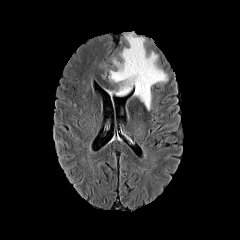
FLAIR MRI.
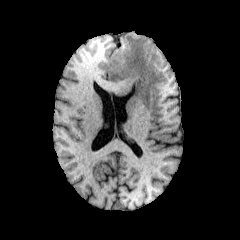
T1-weighted MRI of the same slice.
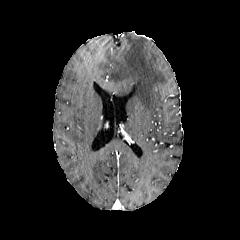
Post-contrast T1-weighted MRI.
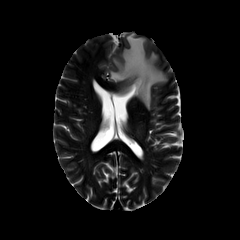
Same slice, T2-weighted MRI.
Edema — [108, 32, 168, 109].